FLAIR MR image.
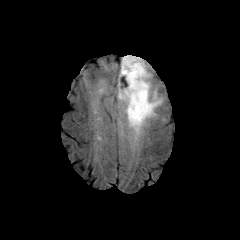
T1-weighted magnetic resonance.
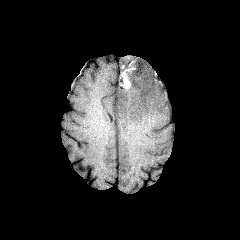
Post-contrast T1-weighted MR image.
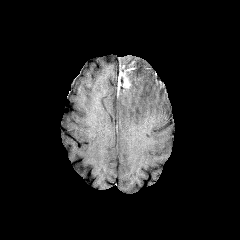
T2-weighted magnetic resonance.
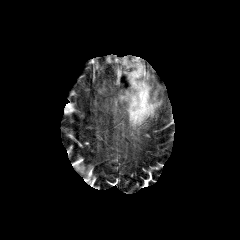
Brain
Non-enhancing tumor core — (119, 58, 133, 69), (127, 70, 136, 83), (120, 76, 128, 88).
Edema — (117, 55, 162, 141).
Enhancing tumor — (118, 61, 135, 87).